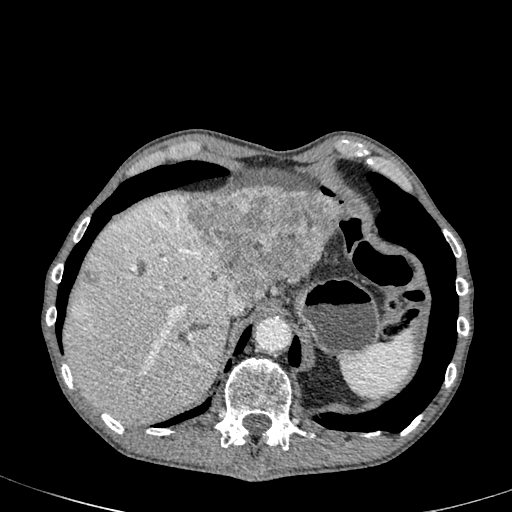

CT image
hepatic lesion: (184, 187, 344, 307), (81, 269, 98, 283) | liver: (63, 195, 238, 424), (334, 200, 348, 217)